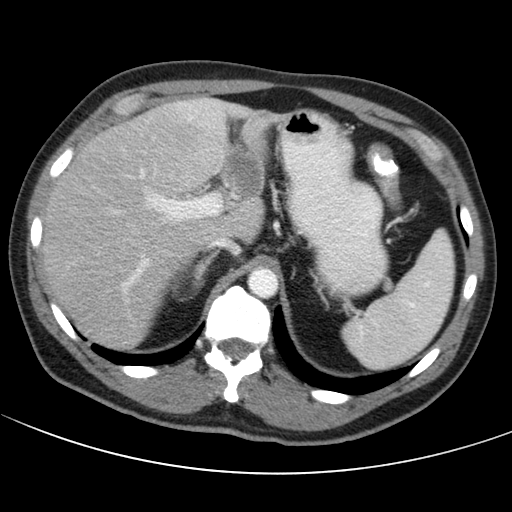 512x512; CT scan slice; Abdomen
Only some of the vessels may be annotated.
4 hepatic vessel regions appear at [x1=140, y1=170, x2=143, y2=175], [x1=146, y1=193, x2=221, y2=219], [x1=124, y1=260, x2=147, y2=291], [x1=233, y1=195, x2=235, y2=196]. The liver tumor is bounded by [x1=226, y1=140, x2=264, y2=198].